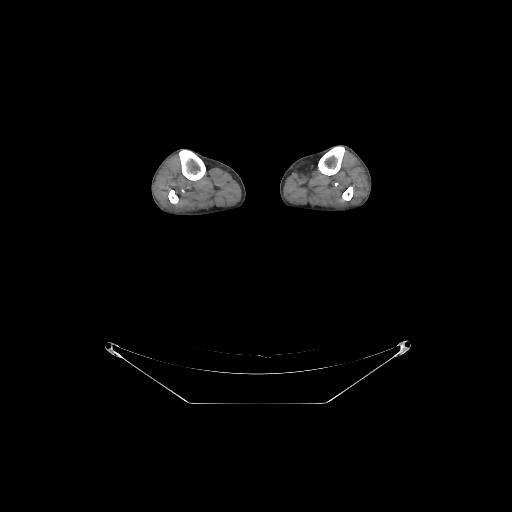 CT
4 bone regions are bounded by {"x1": 318, "y1": 146, "x2": 344, "y2": 175}, {"x1": 342, "y1": 186, "x2": 353, "y2": 200}, {"x1": 168, "y1": 190, "x2": 178, "y2": 203}, {"x1": 179, "y1": 150, "x2": 205, "y2": 180}.